FLAIR MR image.
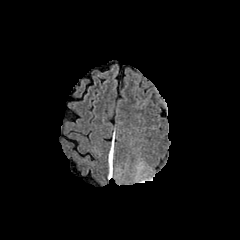
T1-weighted MR image.
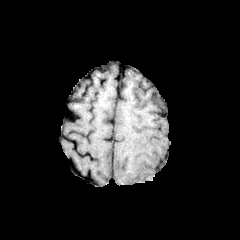
Post-contrast T1-weighted MRI.
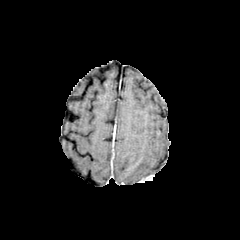
T2-weighted MR.
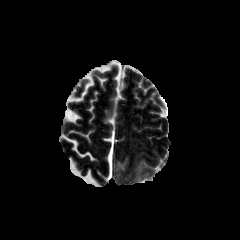
Brain | 240x240
edema: <bbox>108, 140, 113, 178</bbox>